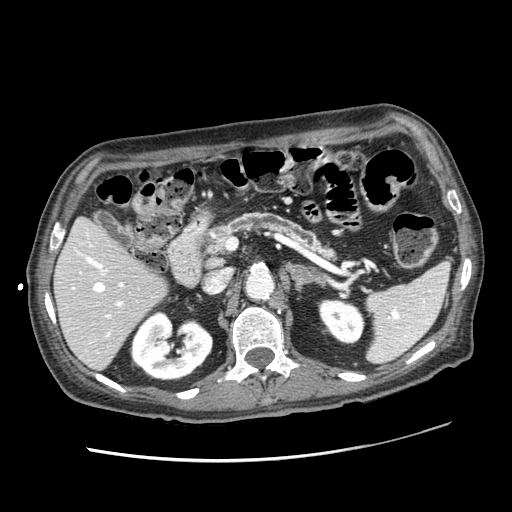 CT.
Segmented structures:
* pancreatic tumor: (left=214, top=229, right=227, bottom=249)
* pancreas: (left=219, top=213, right=334, bottom=258)